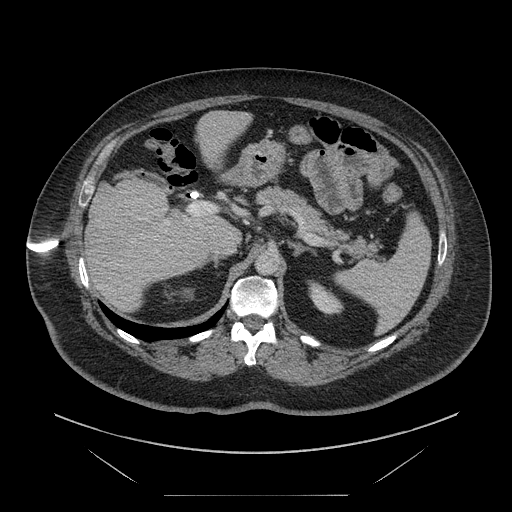

Computed tomography | Liver

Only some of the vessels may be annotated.
3 hepatic vessel regions are located at x1=166, y1=222, x2=169, y2=224; x1=188, y1=202, x2=213, y2=216; x1=184, y1=217, x2=189, y2=220.